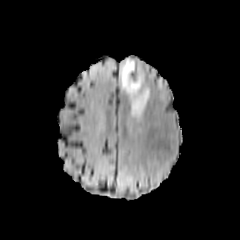
FLAIR magnetic resonance.
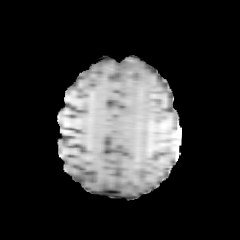
T1-weighted MR image.
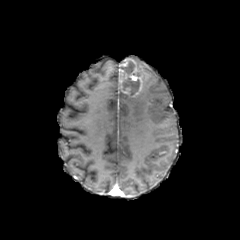
Post-contrast T1-weighted MR image.
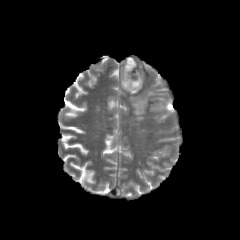
T2-weighted magnetic resonance.
2 non-enhancing tumor core regions are bounded by (left=120, top=61, right=134, bottom=76), (left=121, top=77, right=140, bottom=96). The edema appears at (left=129, top=67, right=151, bottom=117). The enhancing tumor is bounded by (left=119, top=58, right=143, bottom=91).